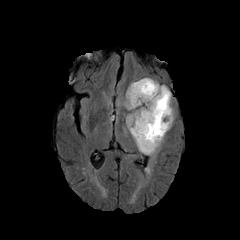
FLAIR MRI.
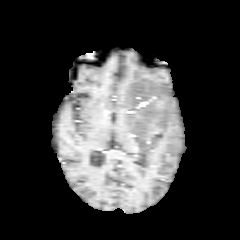
T1-weighted magnetic resonance.
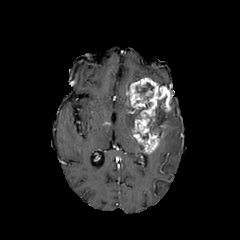
Post-contrast T1-weighted magnetic resonance.
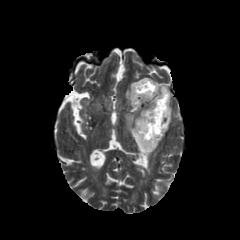
T2-weighted MR.
240x240 px.
Enhancing tumor at bbox(126, 78, 170, 152).
Edema at bbox(123, 81, 175, 157).
Non-enhancing tumor core at bbox(136, 83, 153, 110); bbox(146, 95, 169, 134).